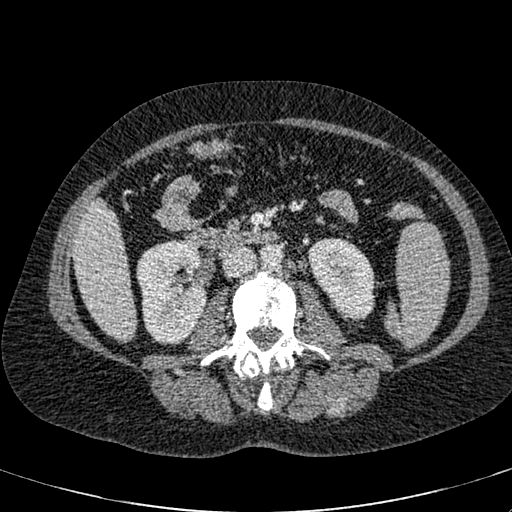

CT
<segmentation>
  <liver>[x1=74, y1=201, x2=135, y2=338]</liver>
  <kidney>[x1=137, y1=240, x2=206, y2=343], [x1=309, y1=239, x2=373, y2=318]</kidney>
</segmentation>